Brain; Image size 240x240
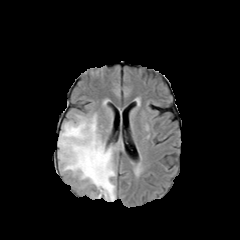
FLAIR MR.
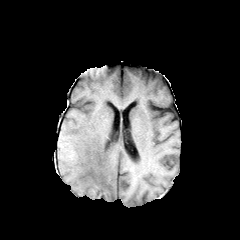
Same slice, T1-weighted magnetic resonance.
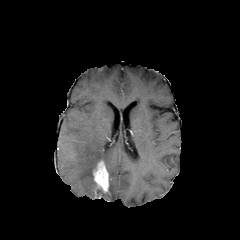
Post-contrast T1-weighted MR.
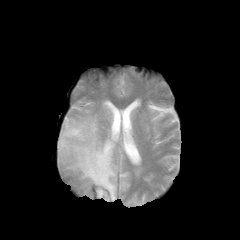
Same slice, T2-weighted MRI.
Edema — box=[58, 113, 117, 201].
Enhancing tumor — box=[93, 161, 108, 193].